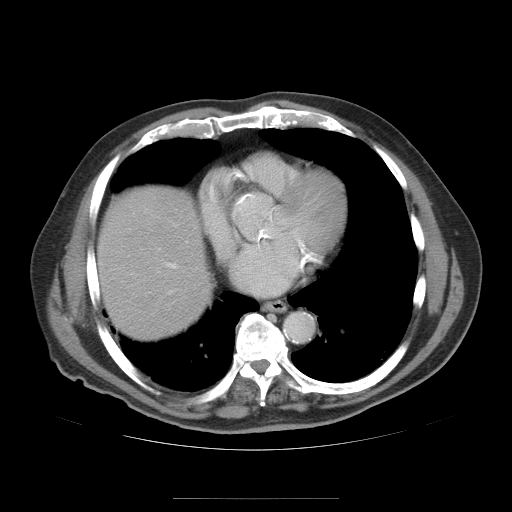

Liver | CT slice
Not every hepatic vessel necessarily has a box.
The hepatic vessel appears at 168:263:176:267.